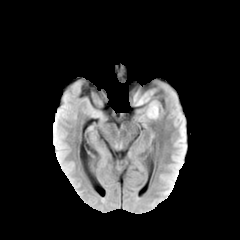
FLAIR magnetic resonance.
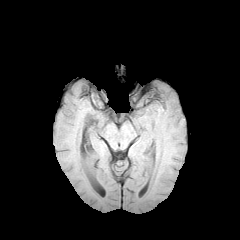
T1-weighted magnetic resonance of the same slice.
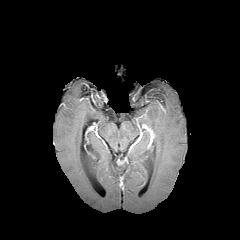
Post-contrast T1-weighted magnetic resonance.
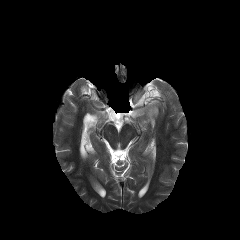
T2-weighted MR.
Head | Image size 240x240
The non-enhancing tumor core lies within 137:90:152:103. The edema is bounded by 146:90:158:118.